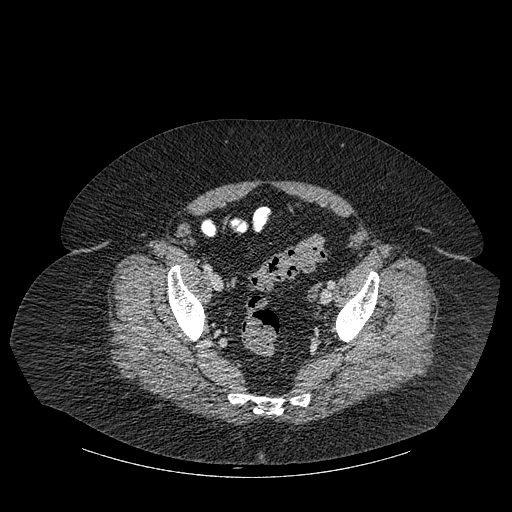

Computed tomography
4 bone regions appear at 228 393 284 415, 336 271 379 341, 168 265 204 340, 290 394 309 406.